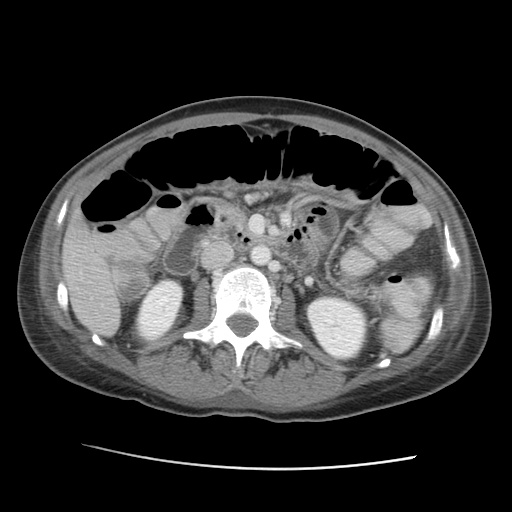

Computed tomography; Liver

Liver: bbox(63, 209, 115, 330).
Kidney: bbox(138, 281, 181, 336); bbox(307, 297, 365, 358).